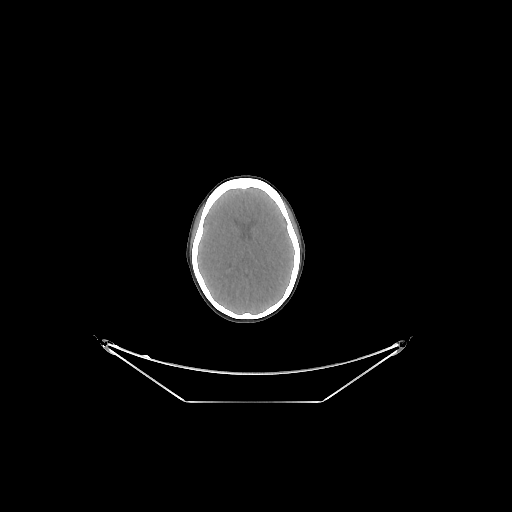
CT image

brain:
  - 197 187 294 314